CT scan slice. Slice 18/45. 512x512. Abdomen.

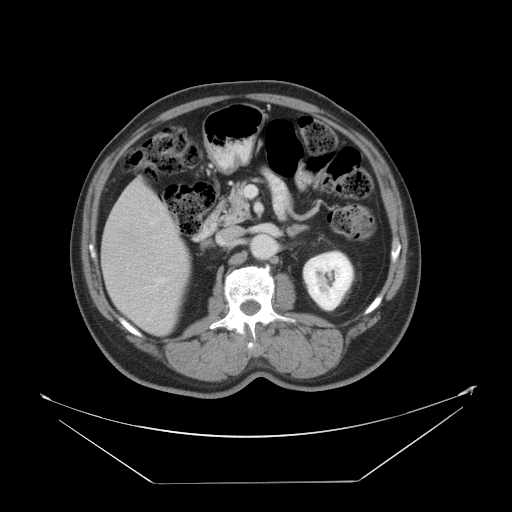
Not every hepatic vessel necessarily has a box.
3 hepatic vessel regions appear at <bbox>147, 317, 150, 320</bbox>, <bbox>157, 228, 173, 238</bbox>, <bbox>144, 277, 168, 289</bbox>.